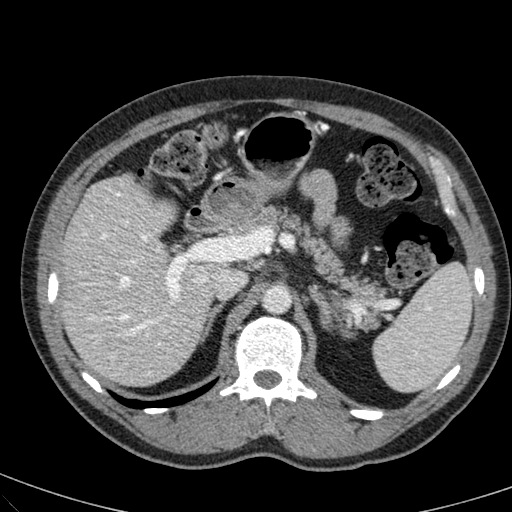 Liver, CT image
The liver lies within l=60, t=177, r=226, b=385.